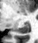

38x43 | Magnetic resonance
posterior hippocampus: left=16, top=23, right=28, bottom=33